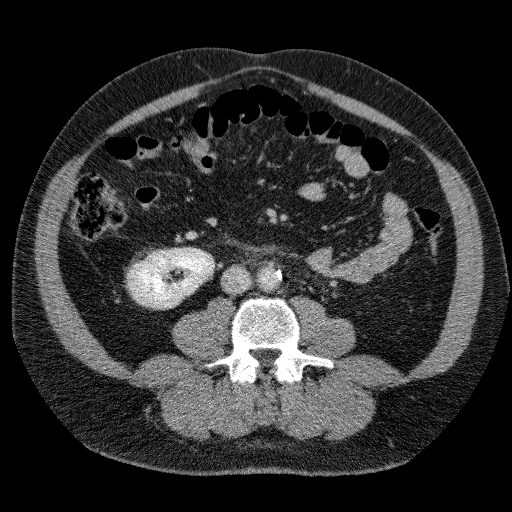

Abdomen; Computed tomography
The kidney lies within left=129, top=248, right=213, bottom=307.